Brain; 240x240 px
FLAIR MRI.
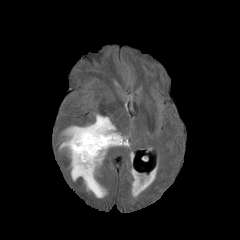
T1-weighted MRI.
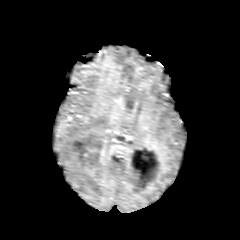
Post-contrast T1-weighted MR.
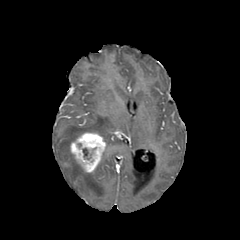
T2-weighted MR image.
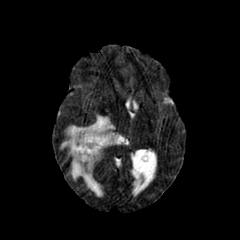
{"edema": ["[60,115,129,148]", "[70,156,105,197]"], "enhancing_tumor": ["[68,131,109,174]"]}